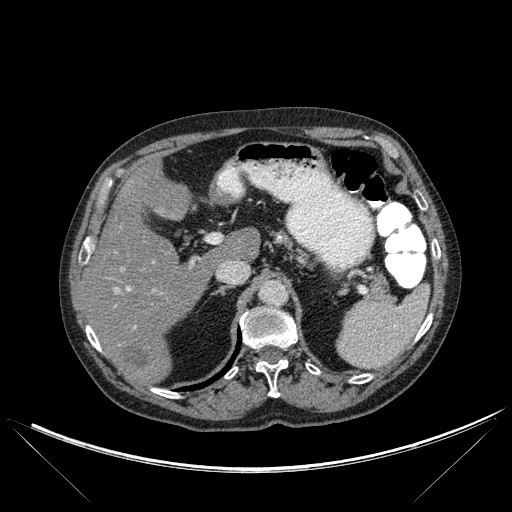 CT
Bone: box=[306, 363, 320, 374]; box=[86, 326, 101, 350]; box=[432, 240, 440, 258]; box=[416, 196, 427, 209]; box=[255, 359, 287, 397]; box=[415, 314, 432, 340]; box=[350, 374, 372, 383]; box=[225, 367, 237, 378]; box=[151, 388, 179, 398]; box=[240, 307, 297, 348].
Hepatic lesion: box=[122, 342, 146, 366].
Lung: box=[180, 335, 240, 390].
Liver: box=[85, 164, 217, 383]; box=[211, 228, 260, 263].